Slice 13 of 47; CT scan slice
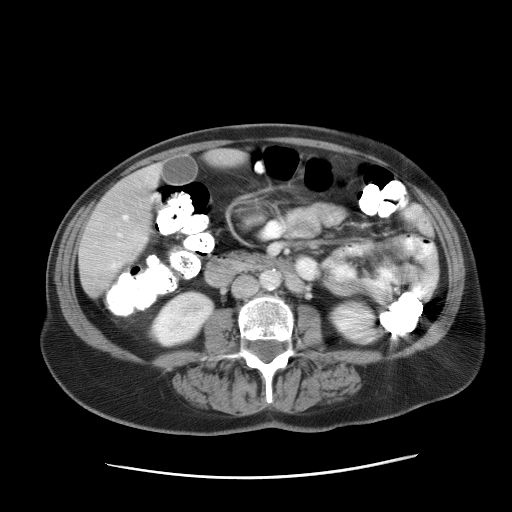
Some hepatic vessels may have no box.
Hepatic vessel — {"x1": 123, "y1": 215, "x2": 128, "y2": 219}, {"x1": 136, "y1": 236, "x2": 145, "y2": 240}, {"x1": 118, "y1": 234, "x2": 120, "y2": 236}, {"x1": 110, "y1": 263, "x2": 119, "y2": 268}.